Brain
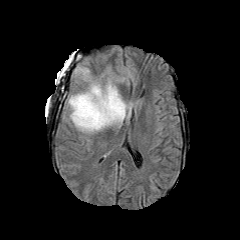
FLAIR MR image.
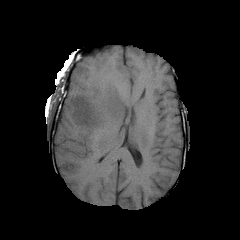
T1-weighted MR image.
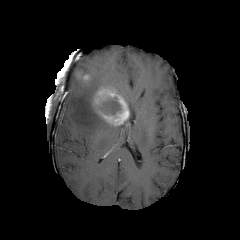
Post-contrast T1-weighted MRI of the same slice.
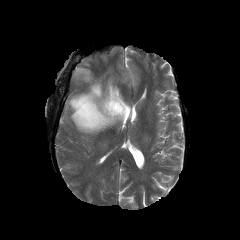
T2-weighted magnetic resonance.
<segmentation>
  <non-enhancing_tumor_core>[99, 97, 120, 116]</non-enhancing_tumor_core>
  <enhancing_tumor>[92, 86, 129, 124]</enhancing_tumor>
  <edema>[74, 66, 89, 76], [105, 78, 116, 88], [67, 78, 112, 133]</edema>
</segmentation>